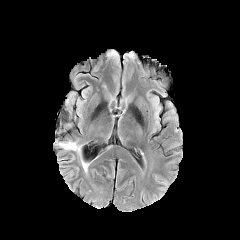
FLAIR magnetic resonance.
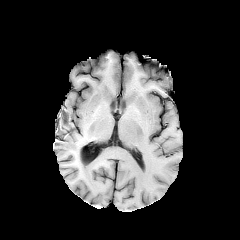
T1-weighted MRI.
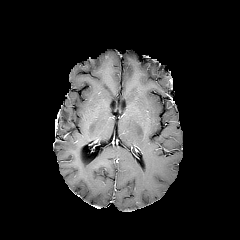
Same slice, post-contrast T1-weighted magnetic resonance.
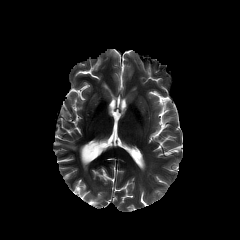
T2-weighted MR image of the same slice.
Head. 240x240.
Segmented structures:
• edema: x1=57, y1=139, x2=81, y2=156; x1=81, y1=158, x2=89, y2=171